Medial temporal lobe; Magnetic resonance; Slice 26/36
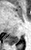
{"posterior_hippocampus": ["[6,36,19,43]"]}